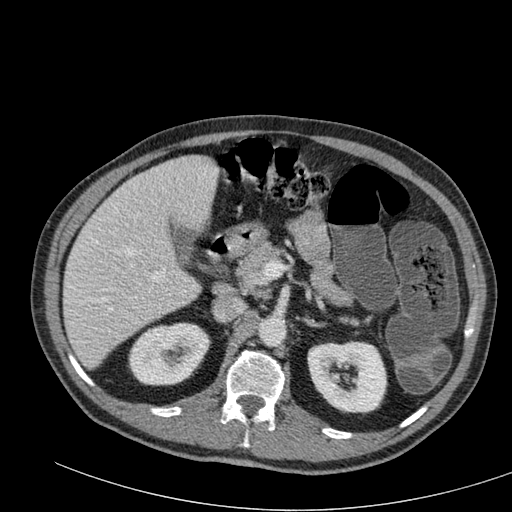 Computed tomography, Abdomen
Liver at [x1=63, y1=155, x2=218, y2=368].
Kidney at [x1=130, y1=324, x2=208, y2=384], [x1=308, y1=342, x2=385, y2=411].